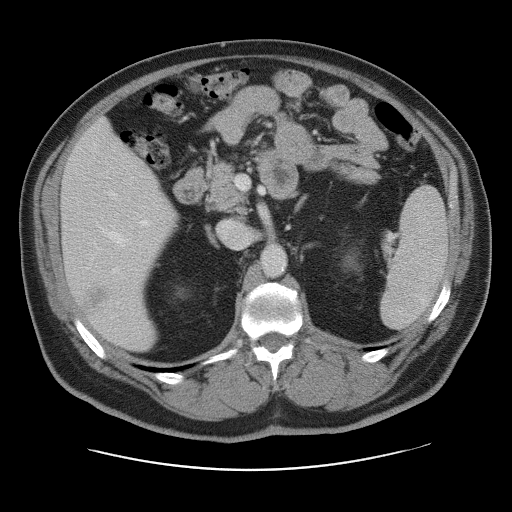 CT slice | 512x512 px | Liver
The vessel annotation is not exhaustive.
Liver tumor — bbox(75, 281, 116, 314).
Hepatic vessel — bbox(107, 191, 116, 197); bbox(112, 269, 117, 271); bbox(139, 219, 151, 226); bbox(259, 188, 263, 192); bbox(236, 177, 248, 189); bbox(102, 230, 127, 245); bbox(224, 223, 229, 227).